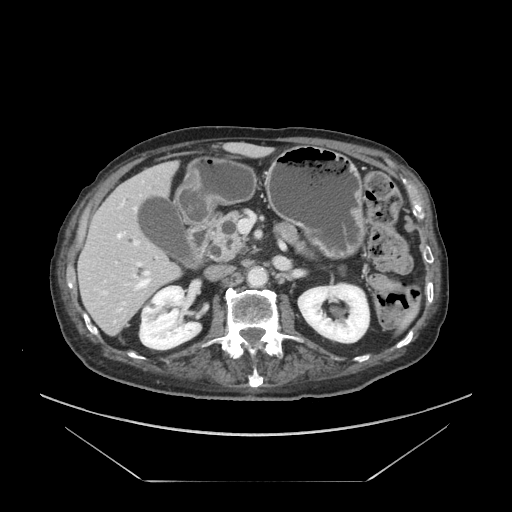 CT slice, Abdomen
The pancreas is bounded by (212, 212, 242, 260).